Cardiac, Slice 101 of 122, Magnetic resonance 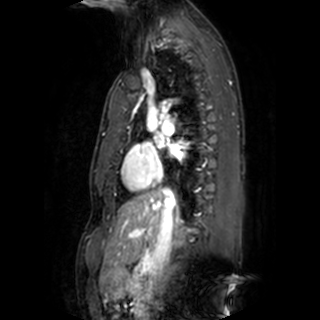 2 left atrium regions are located at x1=168 y1=145 x2=181 y2=156, x1=155 y1=136 x2=164 y2=147.